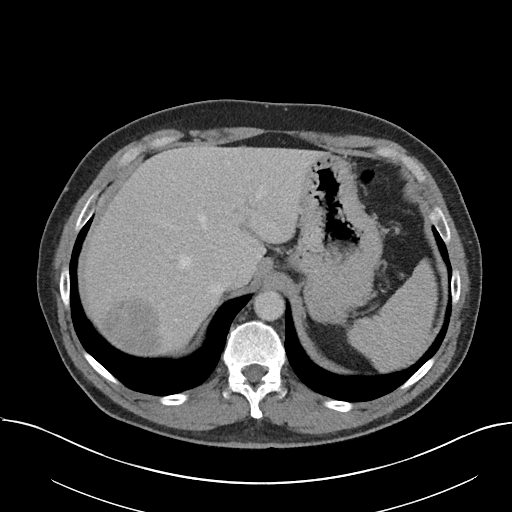 Computed tomography | 512x512 | Liver
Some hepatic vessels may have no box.
Segmented structures:
- hepatic vessel: [211,284,222,293], [198,215,206,229], [240,219,243,220], [241,199,243,201], [176,228,179,229], [250,221,254,225], [241,190,243,191], [256,194,260,197], [257,248,264,257], [177,276,178,278], [170,256,172,257], [175,319,178,321], [179,255,191,267], [229,226,230,228]
- liver tumor: [105,298,161,353]